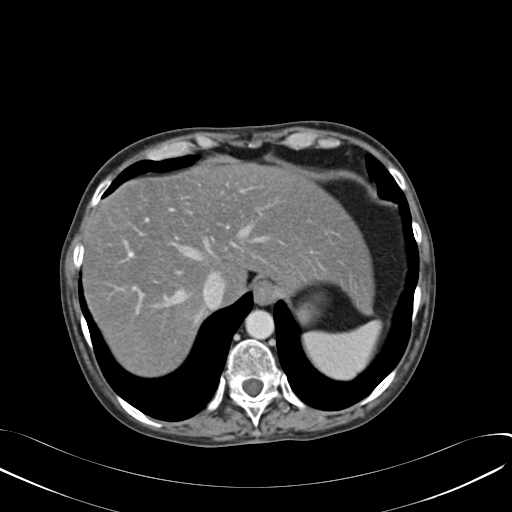
CT scan slice.

Annotated regions:
• liver: l=83, t=163, r=372, b=377